FLAIR magnetic resonance.
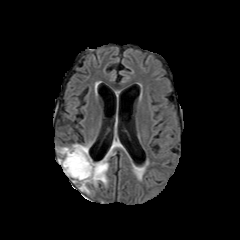
T1-weighted MR.
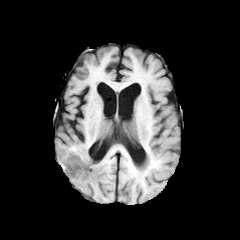
Post-contrast T1-weighted MRI.
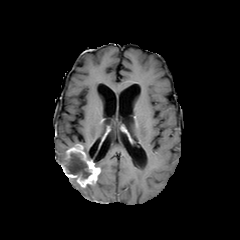
T2-weighted magnetic resonance.
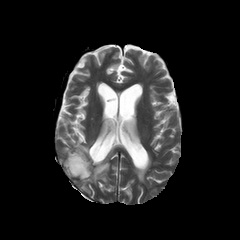
Head | 240x240
Segmented structures:
* edema: (left=82, top=150, right=112, bottom=192), (left=59, top=146, right=71, bottom=165), (left=136, top=168, right=143, bottom=177)
* enhancing tumor: (left=66, top=144, right=100, bottom=186)
* non-enhancing tumor core: (left=63, top=152, right=90, bottom=179)